Slice 43/97 | Abdomen | Field of view 475 mm wide, 2.50 mm slice spacing | CT slice | 512x512 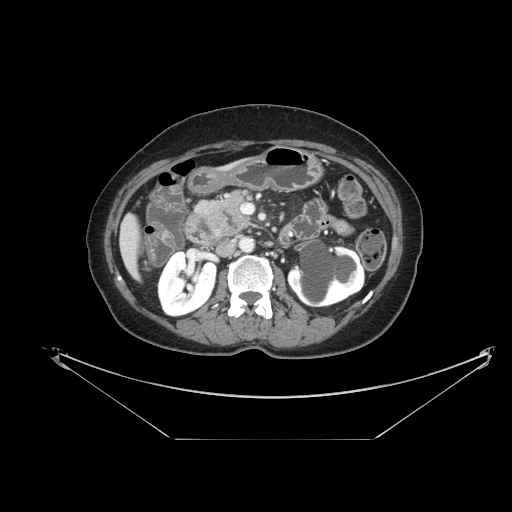 The pancreas lies within {"x1": 196, "y1": 192, "x2": 249, "y2": 238}.